512x512 | Computed tomography | Abdomen

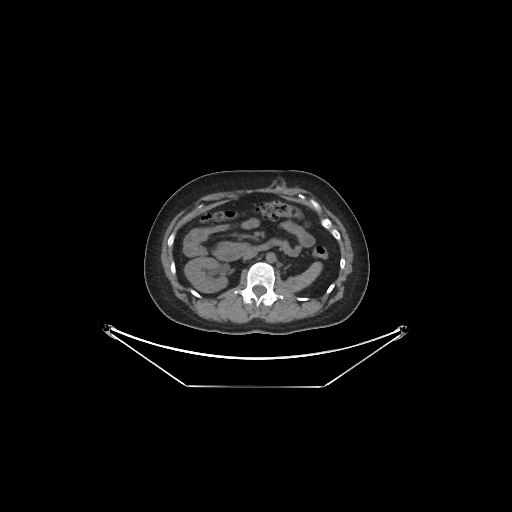

kidney:
  - {"x1": 185, "y1": 258, "x2": 226, "y2": 292}